512x512, CT slice, Abdomen

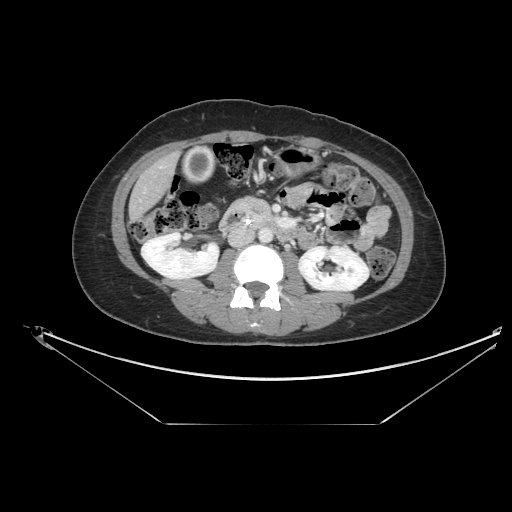 pancreas:
  - rect(234, 196, 272, 227)